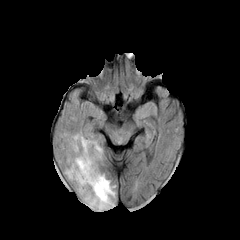
FLAIR magnetic resonance.
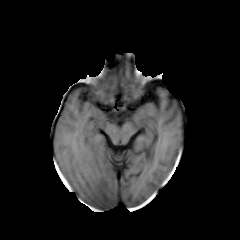
Same slice, T1-weighted MRI.
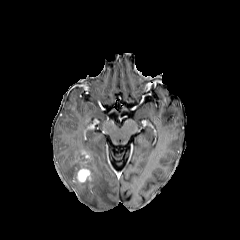
Post-contrast T1-weighted MRI of the same slice.
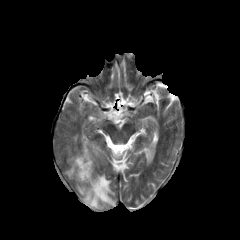
T2-weighted magnetic resonance of the same slice.
Brain; Image size 240x240
The edema appears at bbox(64, 136, 115, 210). 2 enhancing tumor regions are located at bbox(82, 150, 89, 159); bbox(76, 161, 91, 183).